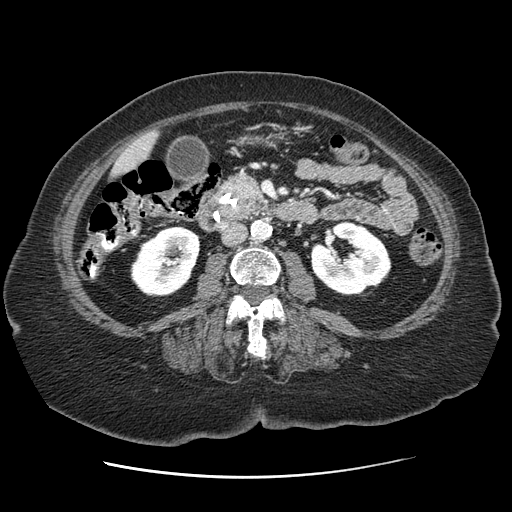 CT scan slice

Segmented structures:
- pancreas: bbox(223, 171, 263, 219)